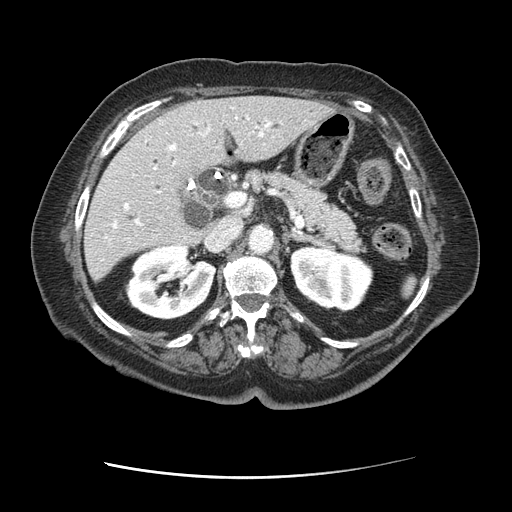 Abdomen | Computed tomography
pancreas: 258:169:366:254